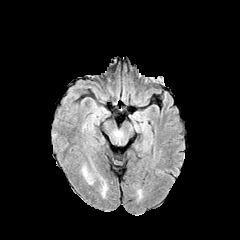
FLAIR MR image.
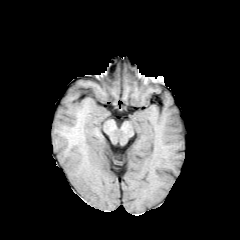
T1-weighted MR image.
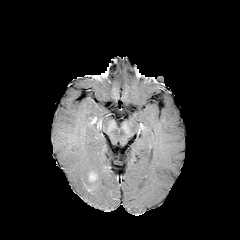
Post-contrast T1-weighted MRI.
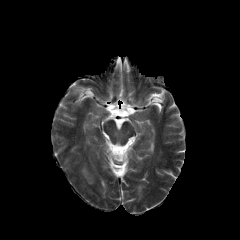
T2-weighted MR.
240x240. Head.
Annotated regions:
* edema: [x1=82, y1=167, x2=89, y2=181]